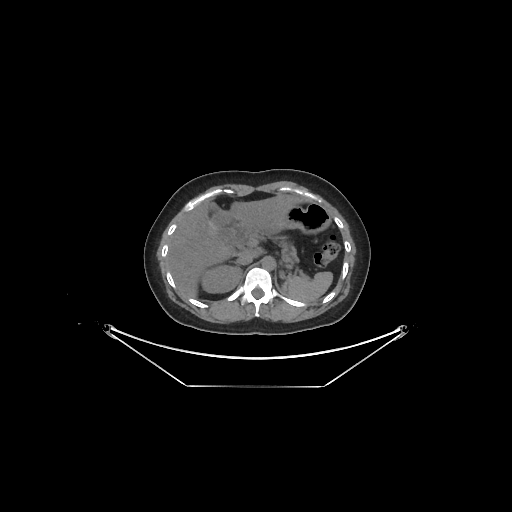

Liver; Computed tomography

Segmented structures:
• kidney: x1=202, y1=266, x2=241, y2=292
• liver: x1=162, y1=194, x2=306, y2=290